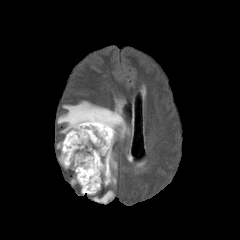
FLAIR MR.
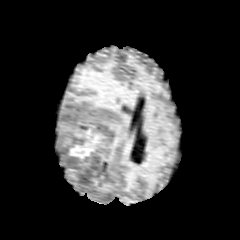
T1-weighted magnetic resonance.
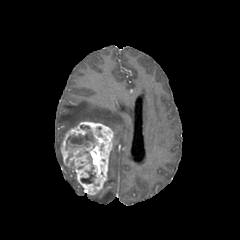
Post-contrast T1-weighted MR image.
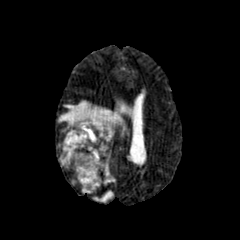
T2-weighted MR of the same slice.
240x240 px, Brain
edema: rect(93, 190, 113, 203); rect(109, 153, 116, 184); rect(58, 101, 127, 137) | non-enhancing tumor core: rect(81, 174, 93, 183); rect(69, 134, 92, 143) | enhancing tumor: rect(60, 120, 114, 195)